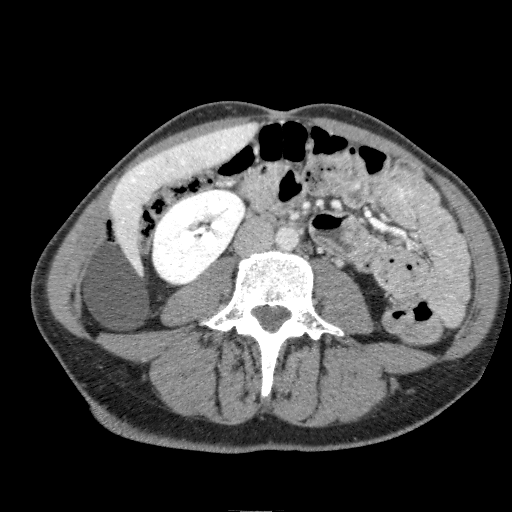
Computed tomography
<segmentation>
  <liver>110,123,257,277</liver>
  <kidney>153,190,244,283</kidney>
</segmentation>